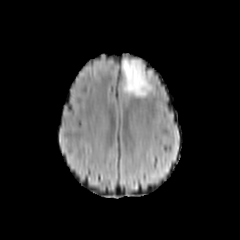
FLAIR MRI.
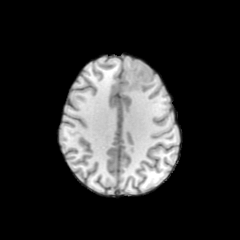
Same slice, T1-weighted MR image.
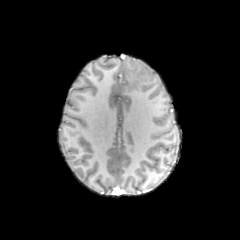
Post-contrast T1-weighted MR of the same slice.
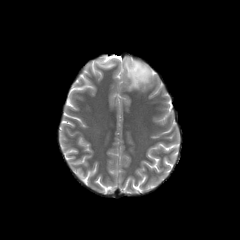
Same slice, T2-weighted MR image.
Head.
edema:
  - (x1=123, y1=58, x2=147, y2=95)
non-enhancing_tumor_core:
  - (x1=130, y1=65, x2=152, y2=89)